Computed tomography | 512x512 | Slice 58/102 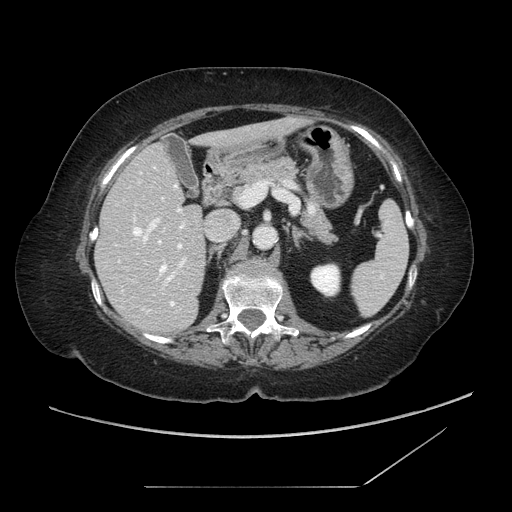

2 pancreas regions are located at {"x1": 301, "y1": 191, "x2": 339, "y2": 245}, {"x1": 211, "y1": 156, "x2": 301, "y2": 206}.